CT scan slice 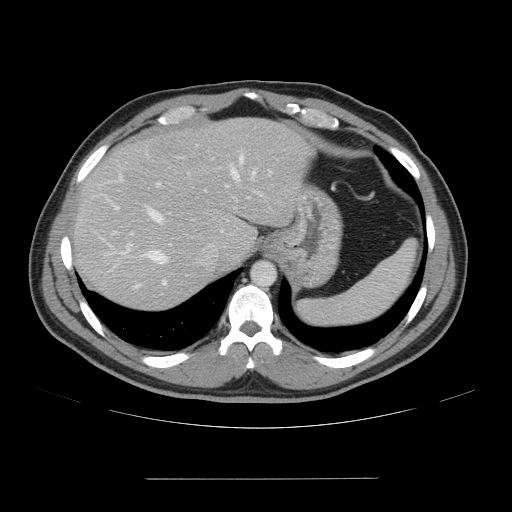
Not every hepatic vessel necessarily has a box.
Largest 15 of 16 hepatic vessel regions: bounding box region(231, 167, 238, 182); region(118, 243, 131, 254); region(257, 192, 260, 194); region(268, 170, 271, 174); region(112, 175, 122, 181); region(179, 157, 184, 158); region(163, 281, 165, 284); region(103, 253, 107, 255); region(134, 284, 139, 287); region(109, 201, 118, 209); region(146, 250, 166, 263); region(240, 156, 242, 161); region(157, 183, 159, 185); region(252, 171, 255, 178); region(149, 209, 162, 221).